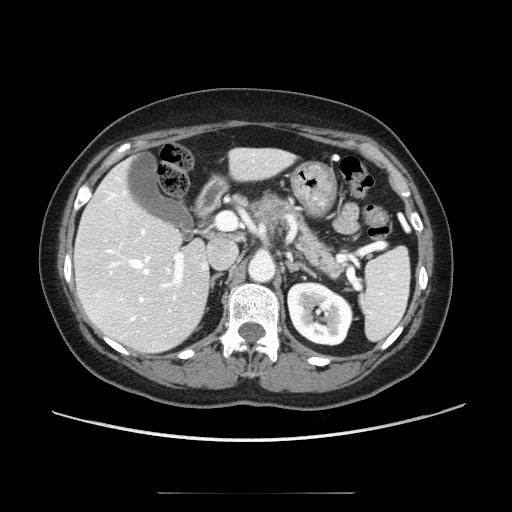
CT slice. pancreatic tumor: (x1=261, y1=194, x2=283, y2=218) | pancreas: (x1=250, y1=198, x2=340, y2=275)